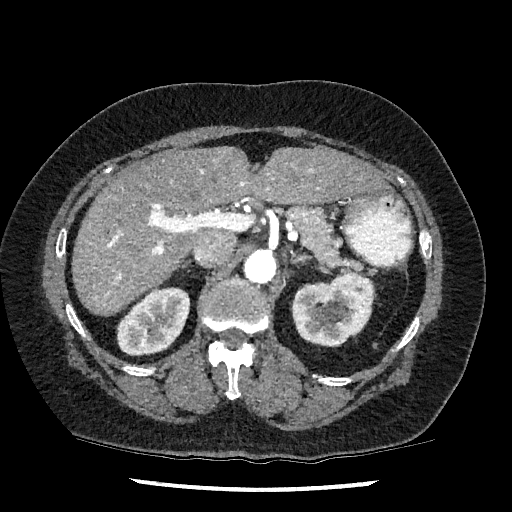

CT image. {"liver": ["[x1=72, y1=146, x2=388, y2=315]"], "kidney": ["[x1=293, y1=272, x2=373, y2=345]", "[x1=117, y1=288, x2=189, y2=354]"]}